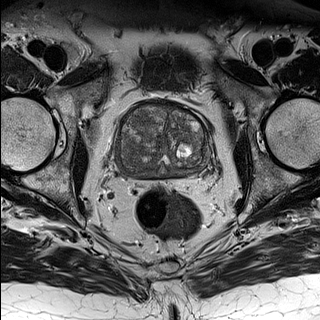
T2-weighted magnetic resonance.
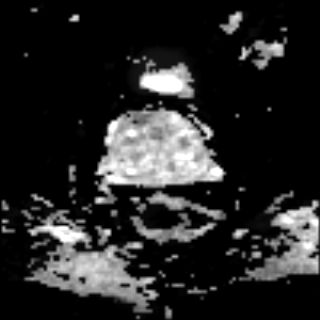
ADC MRI of the same slice.
Image size 320x320; Prostate
The prostate peripheral zone is bounded by [117,136,207,177]. The prostate transition zone is at [119,107,207,172].